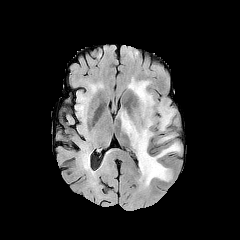
FLAIR MRI.
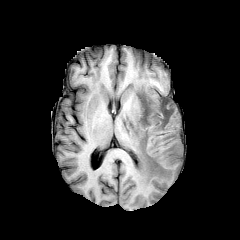
T1-weighted MRI.
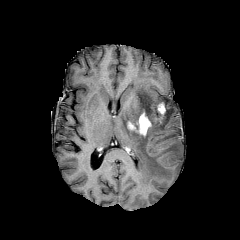
Post-contrast T1-weighted MR image of the same slice.
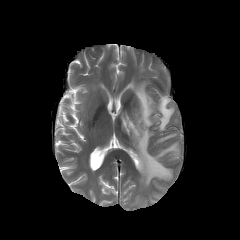
T2-weighted magnetic resonance of the same slice.
Image size 240x240
Edema — 162,97,171,108; 120,80,179,186.
Enhancing tumor — 136,112,150,135; 158,103,165,115.
Non-enhancing tumor core — 126,120,148,137; 142,99,171,125.